Chest, Image size 512x512, CT

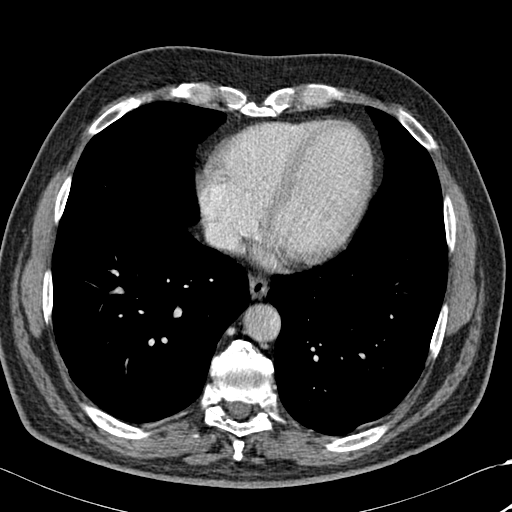

{
  "lung": [
    "(266, 106, 448, 435)",
    "(52, 101, 250, 423)"
  ],
  "bone": [
    "(327, 427, 385, 451)",
    "(430, 307, 447, 354)",
    "(85, 406, 147, 438)",
    "(399, 111, 434, 148)",
    "(171, 93, 191, 96)",
    "(444, 198, 455, 247)",
    "(228, 88, 293, 116)",
    "(233, 440, 243, 459)",
    "(309, 85, 325, 94)",
    "(89, 98, 140, 133)",
    "(43, 273, 52, 317)",
    "(202, 340, 277, 436)",
    "(172, 84, 194, 91)",
    "(55, 179, 70, 219)"
  ]
}